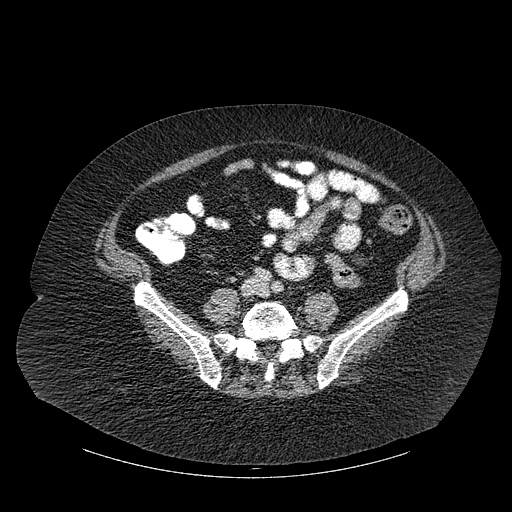 Computed tomography

<segmentation>
  <bone>214, 302, 321, 380; 317, 289, 407, 388; 134, 282, 220, 388</bone>
</segmentation>